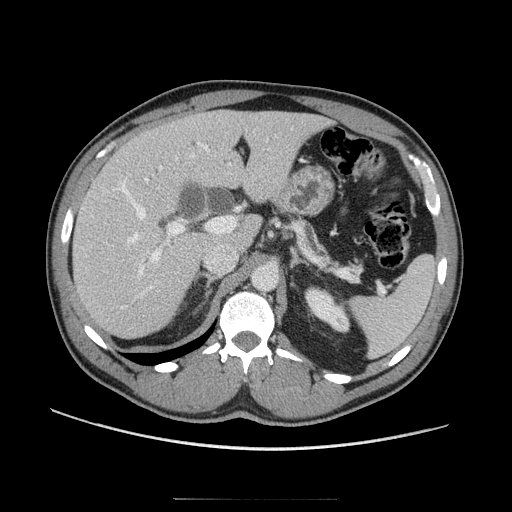 Computed tomography.
The pancreas appears at x1=290 y1=217 x2=339 y2=266.